FLAIR MR.
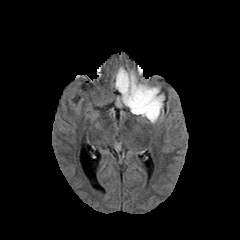
T1-weighted MR.
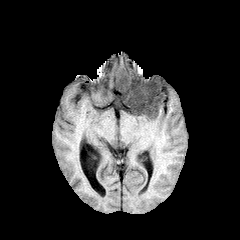
Post-contrast T1-weighted MR.
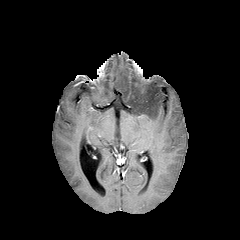
T2-weighted MR image.
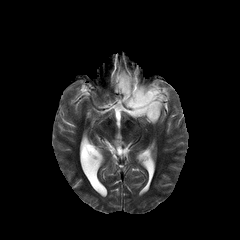
Head
Edema at <box>113,67,165,123</box>.
Non-enhancing tumor core at <box>120,78,128,95</box>, <box>126,86,155,115</box>.